FLAIR MRI.
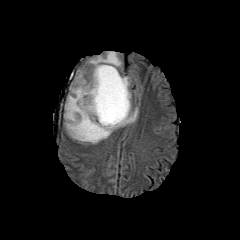
T1-weighted magnetic resonance.
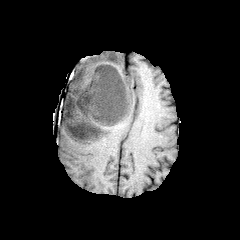
Post-contrast T1-weighted MRI.
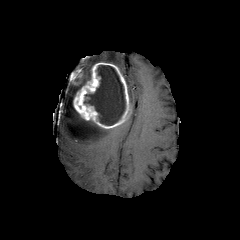
T2-weighted MRI.
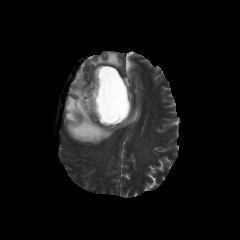
edema: l=64, t=51, r=138, b=144 | non-enhancing tumor core: l=85, t=65, r=125, b=125 | enhancing tumor: l=72, t=67, r=83, b=85; l=73, t=62, r=131, b=128